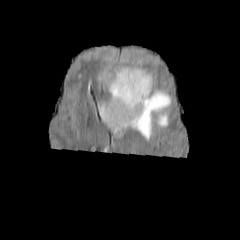
FLAIR MRI.
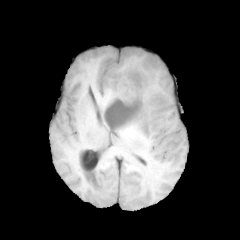
Same slice, T1-weighted MR image.
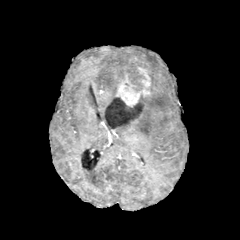
Post-contrast T1-weighted MR image of the same slice.
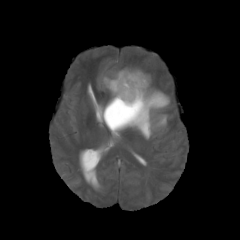
Same slice, T2-weighted MR.
240x240 px, Head
<segmentation>
  <edema>rect(104, 66, 135, 99); rect(110, 82, 170, 138)</edema>
  <non-enhancing_tumor_core>rect(122, 67, 146, 92); rect(104, 96, 142, 128)</non-enhancing_tumor_core>
  <enhancing_tumor>rect(115, 67, 150, 107)</enhancing_tumor>
</segmentation>